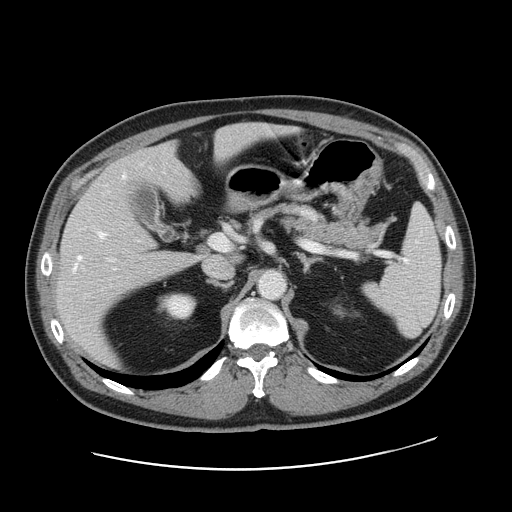
Abdomen; CT image

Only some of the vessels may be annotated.
{
  "hepatic_vessel": [
    "box=[146, 241, 154, 245]",
    "box=[77, 255, 81, 260]",
    "box=[99, 231, 106, 237]",
    "box=[122, 171, 125, 178]",
    "box=[108, 258, 114, 260]",
    "box=[217, 128, 224, 134]",
    "box=[165, 142, 173, 146]",
    "box=[268, 127, 270, 132]",
    "box=[73, 264, 76, 270]",
    "box=[216, 146, 221, 156]",
    "box=[114, 267, 115, 269]",
    "box=[188, 256, 189, 258]"
  ]
}